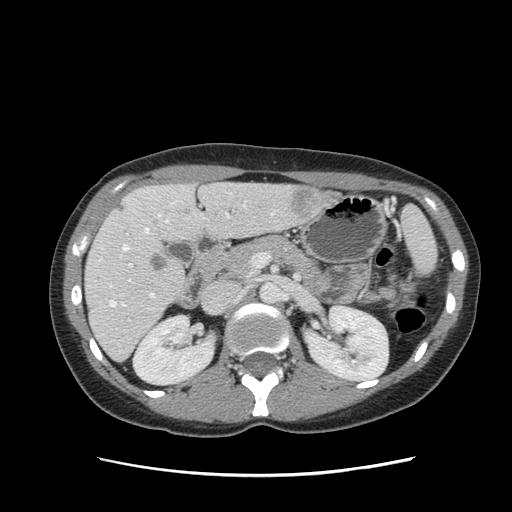 CT.

<segmentation>
  <pancreas>l=359, t=282, r=412, b=302; l=206, t=235, r=322, b=283</pancreas>
</segmentation>